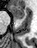
MRI slice
The anterior hippocampus is located at bbox(10, 6, 24, 19).